CT. Abdomen.
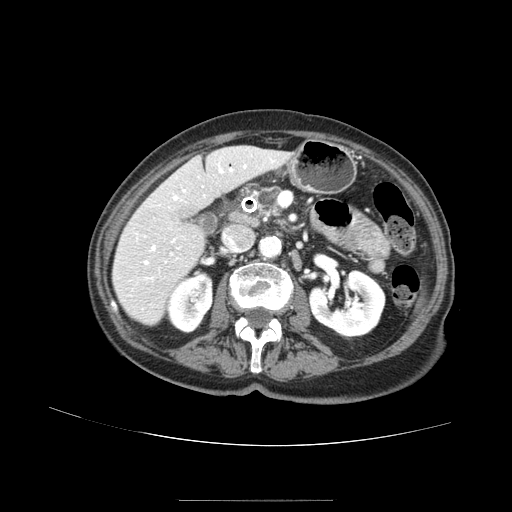
pancreas: (left=257, top=188, right=280, bottom=215)